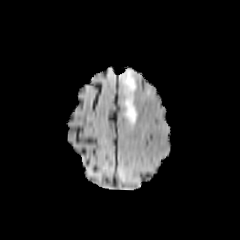
FLAIR MR image.
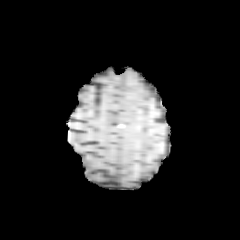
Same slice, T1-weighted MR.
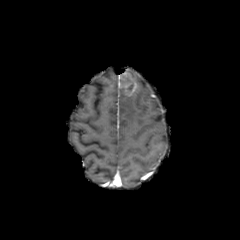
Post-contrast T1-weighted MR image.
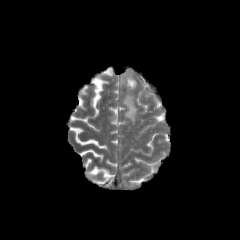
T2-weighted magnetic resonance of the same slice.
The enhancing tumor is located at <bbox>119, 69, 137, 95</bbox>. The edema lies within <bbox>124, 95, 138, 123</bbox>.